Slice 48/155
FLAIR MR image.
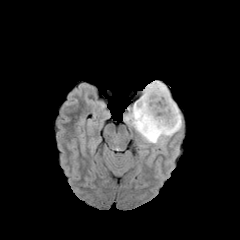
T1-weighted MR image.
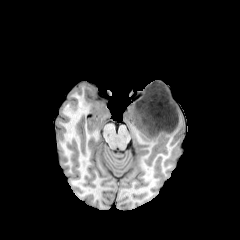
Post-contrast T1-weighted magnetic resonance.
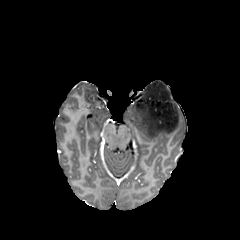
T2-weighted MRI.
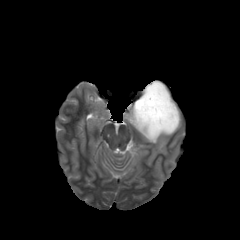
Findings:
• non-enhancing tumor core: x1=134 y1=82 x2=178 y2=135
• edema: x1=124 y1=103 x2=181 y2=149